Liver | CT image | Slice 79 of 131
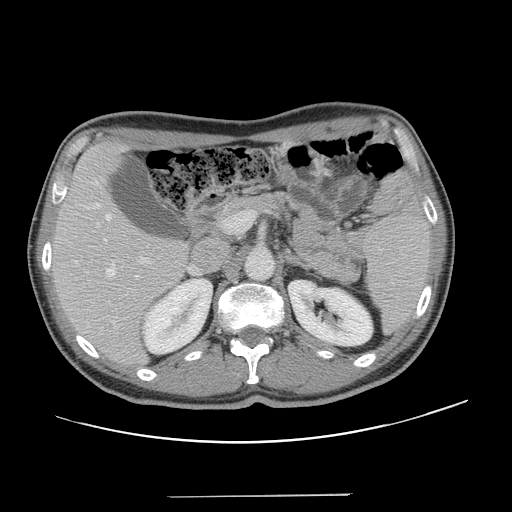

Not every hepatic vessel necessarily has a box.
<segmentation>
  <hepatic_vessel>l=106, t=214, r=110, b=219; l=83, t=203, r=99, b=208; l=136, t=275, r=138, b=277; l=106, t=261, r=114, b=276; l=104, t=239, r=106, b=241; l=140, t=257, r=149, b=262; l=95, t=180, r=97, b=182</hepatic_vessel>
</segmentation>